Abdomen; Computed tomography 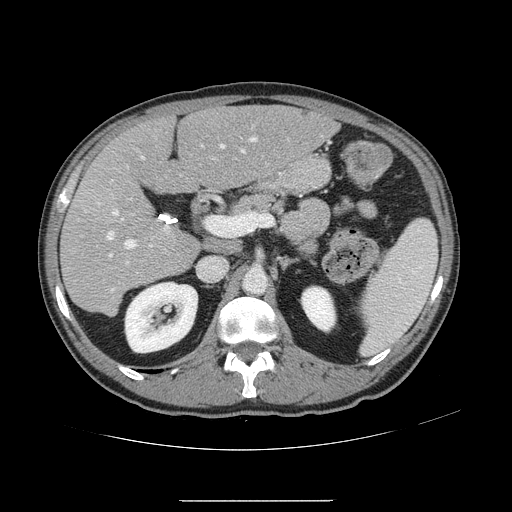

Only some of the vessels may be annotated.
<segmentation>
  <hepatic_vessel>rect(125, 240, 134, 248); rect(121, 218, 123, 219); rect(107, 232, 113, 239); rect(109, 254, 111, 256); rect(111, 180, 112, 181); rect(111, 289, 113, 291); rect(220, 144, 223, 148); rect(126, 262, 128, 263); rect(141, 156, 143, 158); rect(113, 209, 117, 214); rect(129, 198, 132, 199); rect(241, 149, 244, 152); rect(149, 244, 151, 246); rect(112, 196, 114, 199); rect(250, 138, 256, 140)</hepatic_vessel>
</segmentation>